CT slice; Slice index 386; 512x512; Image width 439 mm 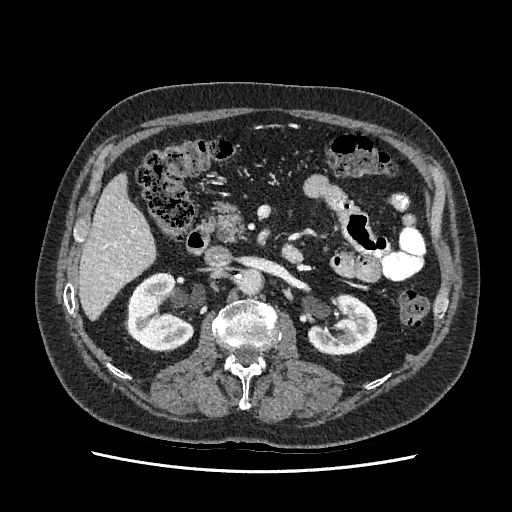

Annotated regions:
• liver: 79:174:155:319
• kidney: 309:296:376:354, 128:274:192:349